Slice 349/722 | Liver | CT image

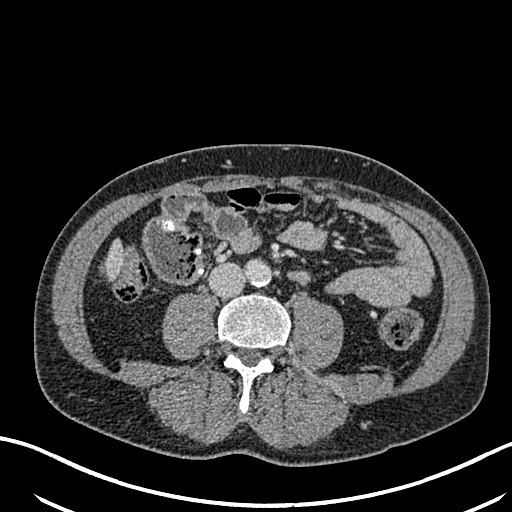

Liver: bounding box <bbox>105, 238, 122, 277</bbox>.